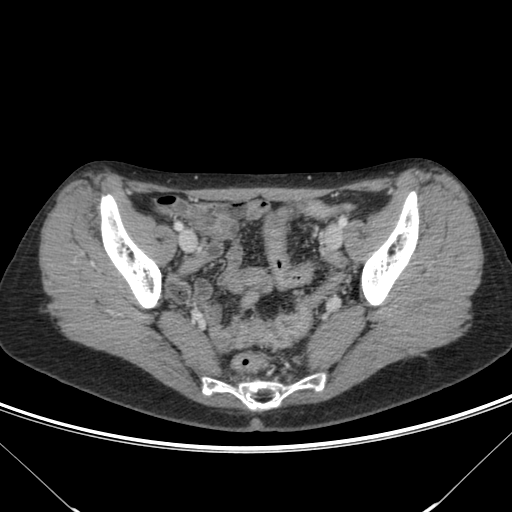

CT image | Image size 512x512
The colon tumor appears at 236,304,310,349.